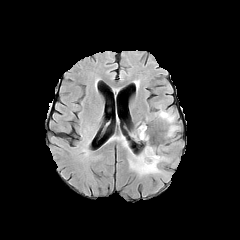
FLAIR MRI.
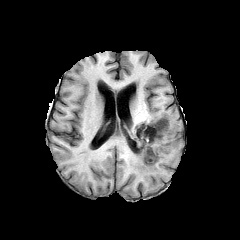
Same slice, T1-weighted MRI.
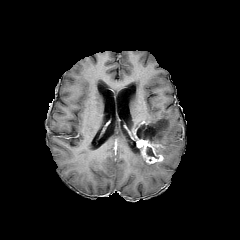
Post-contrast T1-weighted MR.
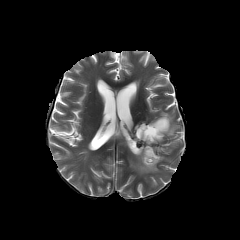
T2-weighted MR.
Head
Enhancing tumor — region(135, 135, 163, 164).
Edema — region(123, 139, 168, 175); region(156, 107, 180, 137).
Non-enhancing tumor core — region(153, 144, 161, 154); region(146, 147, 155, 157); region(134, 119, 166, 143).